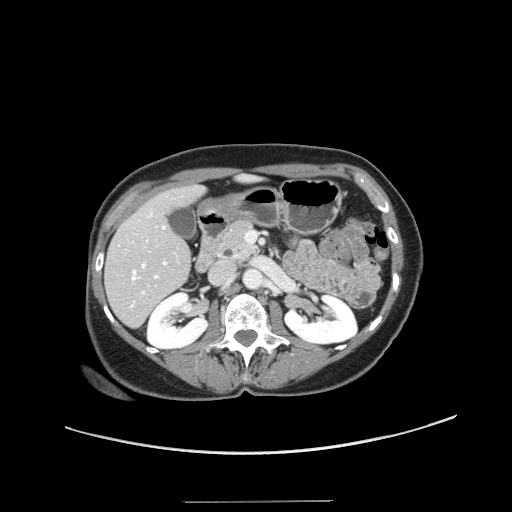
CT slice, Liver

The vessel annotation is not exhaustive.
8 hepatic vessel regions appear at {"x1": 133, "y1": 301, "x2": 134, "y2": 303}, {"x1": 132, "y1": 270, "x2": 138, "y2": 279}, {"x1": 155, "y1": 275, "x2": 157, "y2": 277}, {"x1": 149, "y1": 213, "x2": 152, "y2": 215}, {"x1": 163, "y1": 261, "x2": 166, "y2": 263}, {"x1": 143, "y1": 264, "x2": 145, "y2": 266}, {"x1": 143, "y1": 291, "x2": 144, "y2": 292}, {"x1": 163, "y1": 226, "x2": 164, "y2": 227}.